Slice 388 of 565. CT image. Thorax. 512x512.
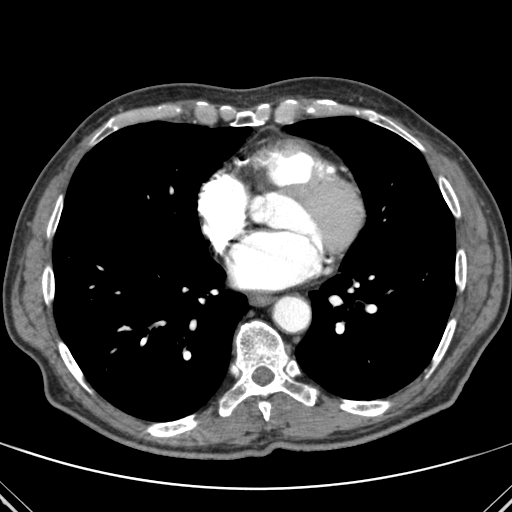 Lung: l=52, t=121, r=250, b=421; l=283, t=116, r=455, b=399.
Bone: l=317, t=100, r=337, b=108; l=47, t=195, r=62, b=236; l=439, t=176, r=460, b=217; l=340, t=400, r=390, b=416; l=219, t=321, r=317, b=420; l=94, t=118, r=117, b=138; l=147, t=415, r=197, b=436; l=58, t=342, r=89, b=390; l=366, t=111, r=424, b=150; l=455, t=249, r=466, b=289; l=433, t=319, r=455, b=366; l=231, t=111, r=265, b=126; l=42, t=266, r=54, b=303.